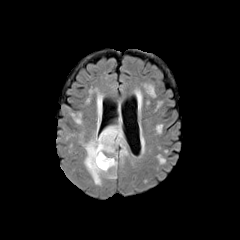
FLAIR MRI.
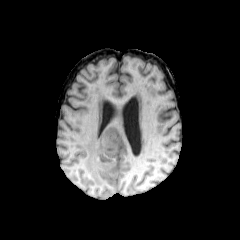
T1-weighted magnetic resonance.
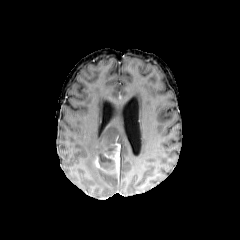
Same slice, post-contrast T1-weighted MR image.
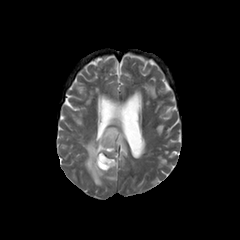
T2-weighted MR image.
{
  "edema": [
    "x1=79 y1=103 x2=128 y2=185"
  ],
  "enhancing_tumor": [
    "x1=93 y1=143 x2=120 y2=177"
  ],
  "non-enhancing_tumor_core": [
    "x1=97 y1=154 x2=114 y2=169",
    "x1=104 y1=141 x2=119 y2=155"
  ]
}